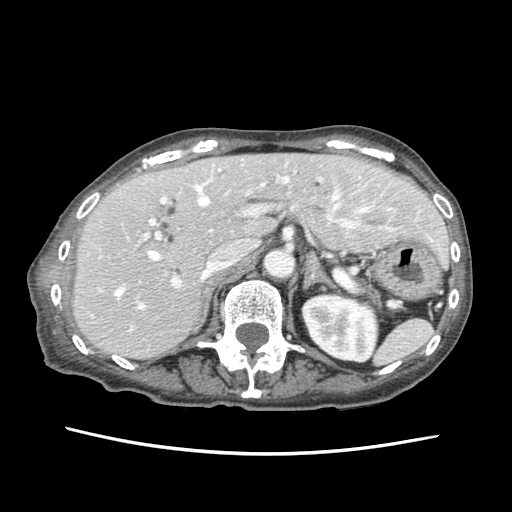 CT image
The pancreas is at 370, 291, 378, 305.